FLAIR MR.
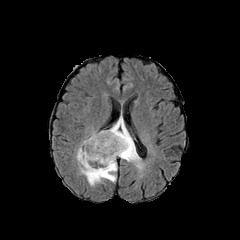
T1-weighted MRI.
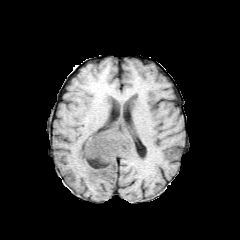
Post-contrast T1-weighted MR image.
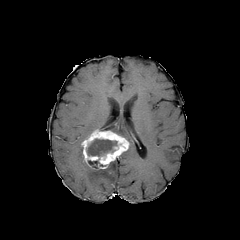
T2-weighted MR.
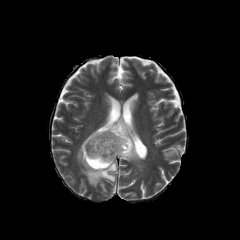
240x240. Head.
{
  "non-enhancing_tumor_core": [
    "<bbox>88, 160, 98, 168</bbox>",
    "<bbox>87, 139, 116, 155</bbox>"
  ],
  "edema": [
    "<bbox>76, 145, 117, 186</bbox>",
    "<bbox>109, 112, 144, 169</bbox>"
  ],
  "enhancing_tumor": [
    "<bbox>81, 129, 130, 169</bbox>"
  ]
}